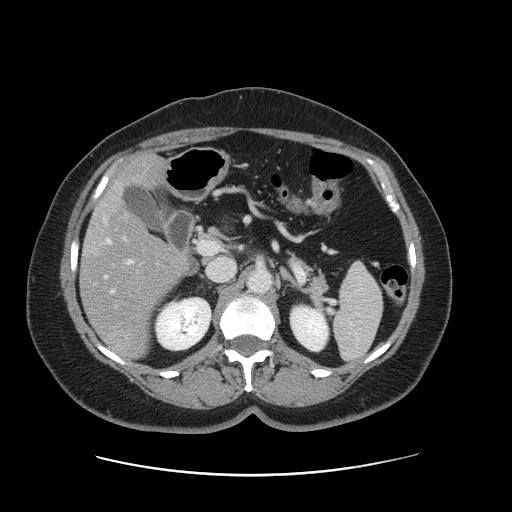 CT slice
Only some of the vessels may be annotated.
Hepatic vessel: bounding box x1=105 y1=276 x2=107 y2=277, x1=127 y1=260 x2=132 y2=263, x1=107 y1=239 x2=111 y2=243, x1=124 y1=237 x2=126 y2=239, x1=111 y1=289 x2=114 y2=292, x1=105 y1=218 x2=106 y2=221.